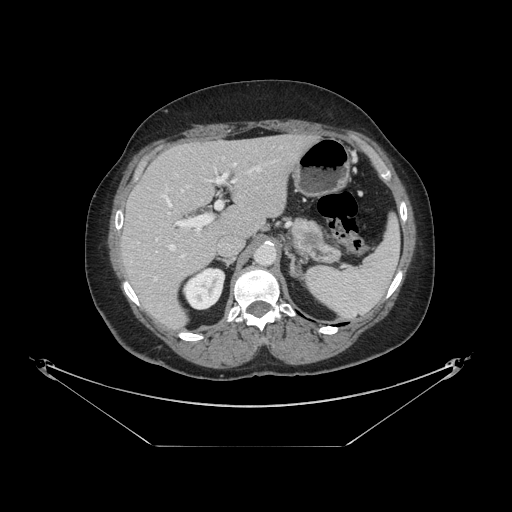

CT; 512x512

<segmentation>
  <pancreas>[292, 217, 341, 264]</pancreas>
  <pancreatic_tumor>[301, 232, 318, 247]</pancreatic_tumor>
</segmentation>